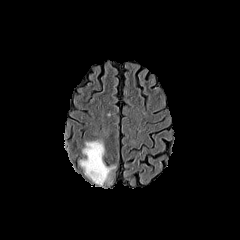
FLAIR MR image.
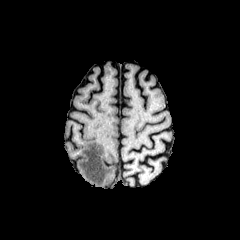
Same slice, T1-weighted magnetic resonance.
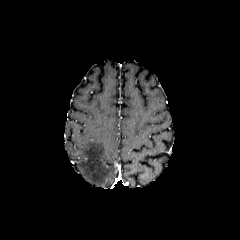
Post-contrast T1-weighted MR of the same slice.
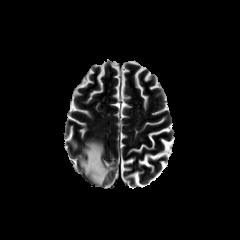
T2-weighted MRI of the same slice.
Head; Image size 240x240
Findings:
* edema: [x1=80, y1=142, x2=115, y2=186]